512x512 px, Computed tomography 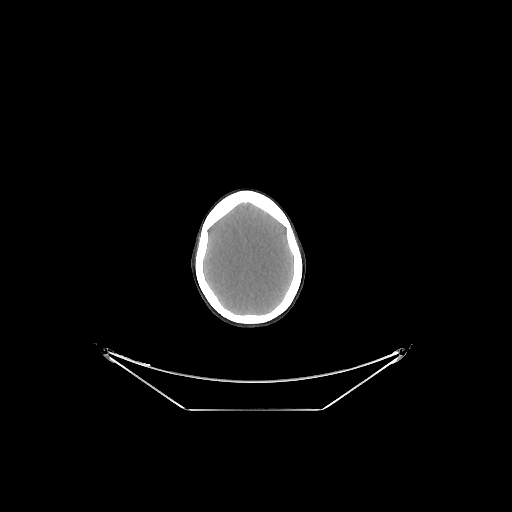
Brain: bounding box 203:202:293:315.